Slice index 92, Image size 240x240
FLAIR MRI.
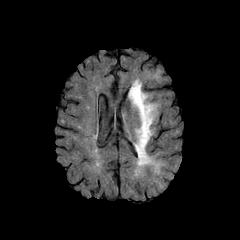
T1-weighted MRI.
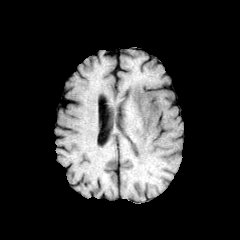
Post-contrast T1-weighted MR image.
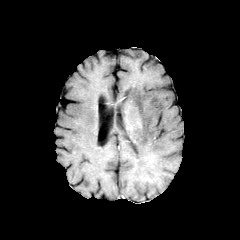
T2-weighted MR image.
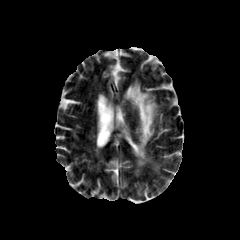
edema:
  - rect(128, 80, 159, 166)